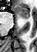

37x52, MR
The anterior hippocampus lies within (left=15, top=6, right=27, bottom=18).